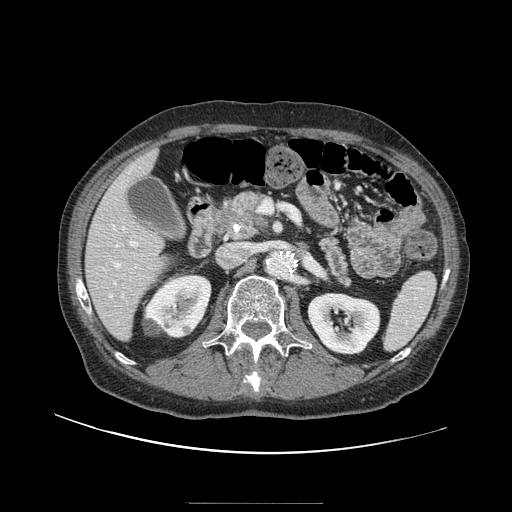 Computed tomography
<segmentation>
  <pancreatic_tumor>(221,209,265,227)</pancreatic_tumor>
  <pancreas>(321,234,349,283), (233,223,262,238), (231,191,265,214)</pancreas>
</segmentation>